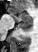 Image size 38x52; Magnetic resonance
Posterior hippocampus — bbox(18, 23, 32, 31).
Anterior hippocampus — bbox(7, 10, 31, 22).